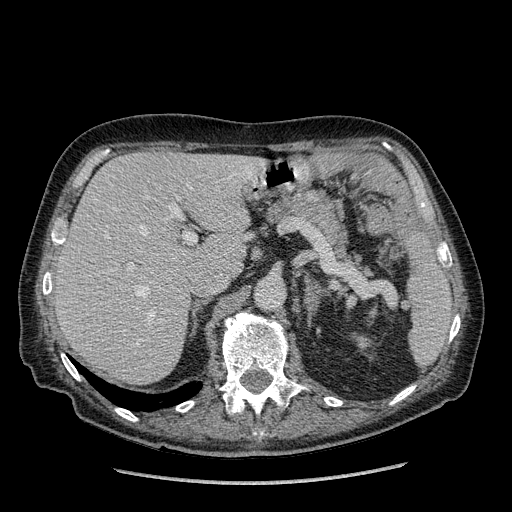
CT scan slice | 512x512 | Abdomen
The kidney is at 356:336:369:348. The liver is bounded by 56:152:258:384.